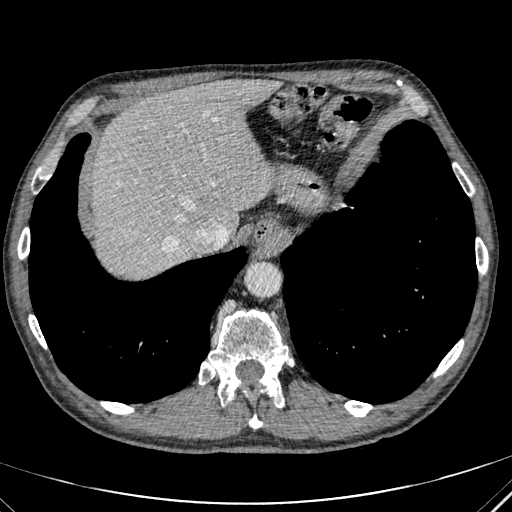 512x512 | CT image

Liver at 91 79 280 278.